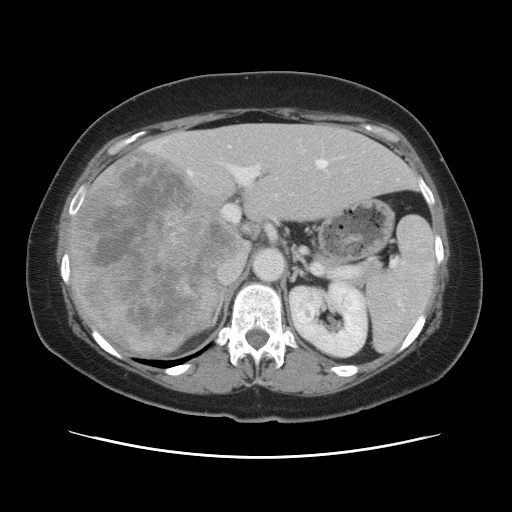 Liver. 512x512 px. Computed tomography.
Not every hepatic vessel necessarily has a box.
The liver tumor is located at l=75, t=153, r=237, b=349. 8 hepatic vessel regions appear at l=302, t=250, r=303, b=251; l=222, t=205, r=239, b=222; l=189, t=171, r=191, b=173; l=302, t=150, r=304, b=152; l=231, t=165, r=259, b=183; l=219, t=257, r=243, b=283; l=316, t=160, r=327, b=167; l=338, t=156, r=342, b=158.